Field of view 240x240 mm | Slice 60/155
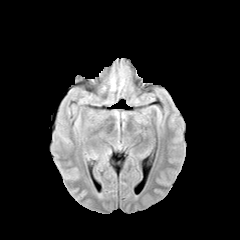
FLAIR MR.
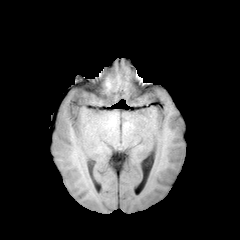
T1-weighted MR image.
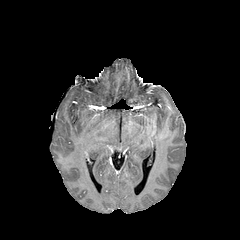
Same slice, post-contrast T1-weighted MRI.
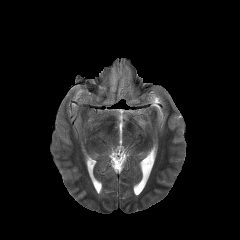
T2-weighted MRI of the same slice.
Edema: (x1=108, y1=68, x2=129, y2=97).